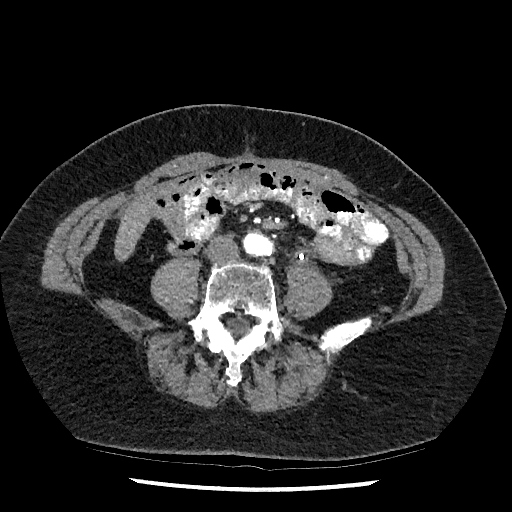 Image size 512x512 | Computed tomography
The liver appears at box(116, 202, 149, 259).